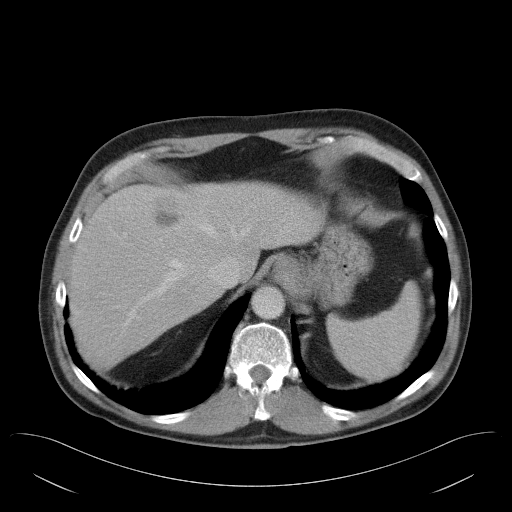

CT image
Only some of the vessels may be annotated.
7 hepatic vessel regions are bounded by {"x1": 208, "y1": 266, "x2": 215, "y2": 278}, {"x1": 127, "y1": 310, "x2": 134, "y2": 322}, {"x1": 139, "y1": 259, "x2": 193, "y2": 303}, {"x1": 241, "y1": 230, "x2": 246, "y2": 234}, {"x1": 190, "y1": 216, "x2": 217, "y2": 237}, {"x1": 204, "y1": 200, "x2": 207, "y2": 204}, {"x1": 231, "y1": 225, "x2": 237, "y2": 238}. The liver tumor is at {"x1": 151, "y1": 197, "x2": 183, "y2": 228}.